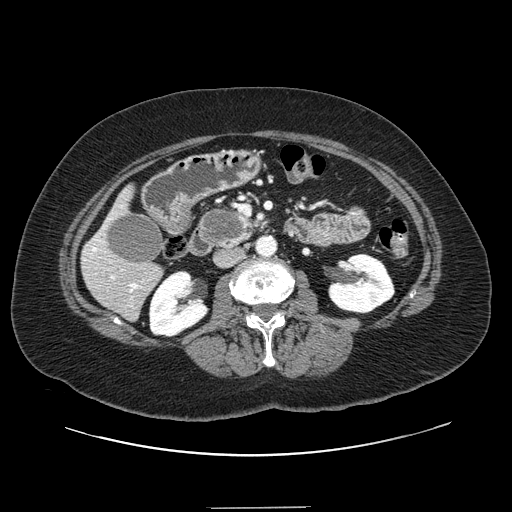
Abdomen. CT image. Image size 512x512.
Annotated regions:
• pancreatic tumor: <bbox>201, 210, 243, 243</bbox>
• pancreas: <bbox>199, 207, 254, 250</bbox>